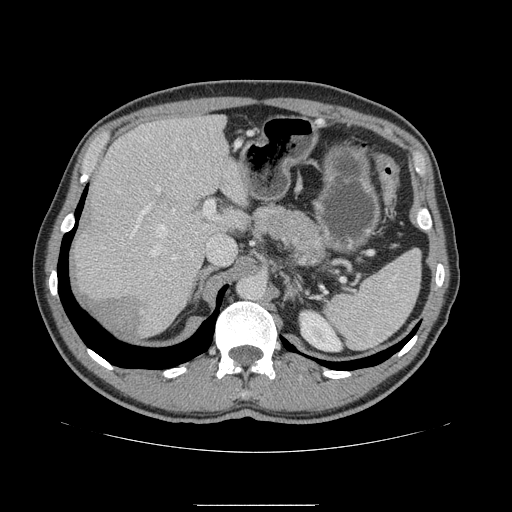
CT slice
<segmentation>
  <pancreas>box(252, 204, 328, 268)</pancreas>
</segmentation>